CT scan slice | Field of view 432x432 mm
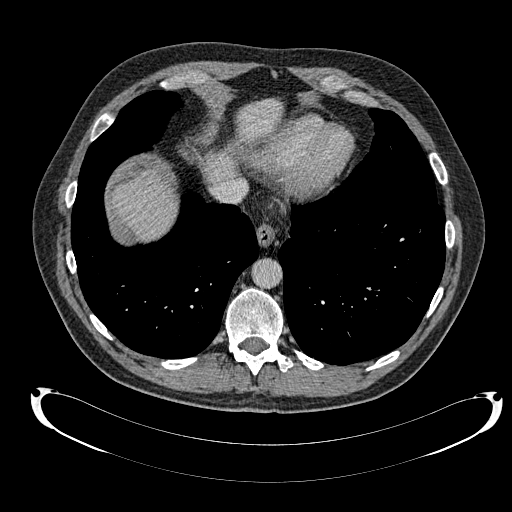

3 liver regions are located at (x1=237, y1=100, x2=281, y2=145), (x1=207, y1=152, x2=235, y2=182), (x1=113, y1=172, x2=175, y2=239).